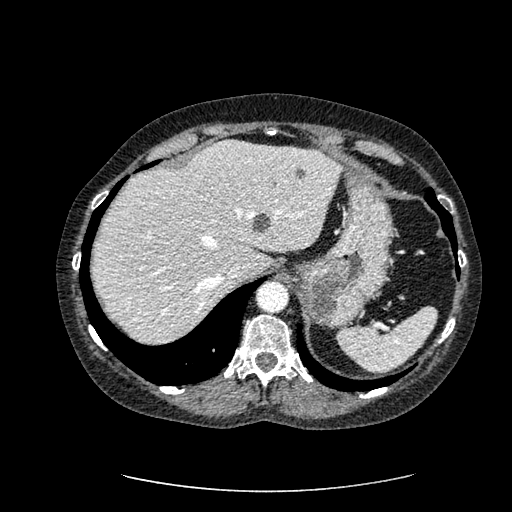 CT slice

Liver: 90, 139, 341, 342.
Hepatic lesion: 295, 168, 305, 178; 252, 213, 269, 233.